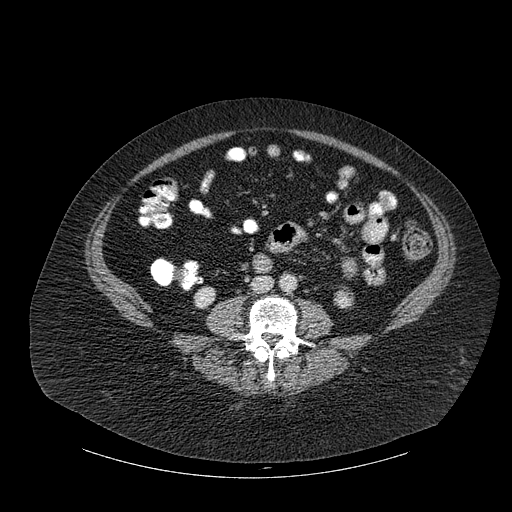 CT scan slice; Abdomen
Kidney: bounding box rect(194, 287, 214, 307); rect(335, 292, 350, 307).
Bone: bounding box rect(238, 297, 309, 381).